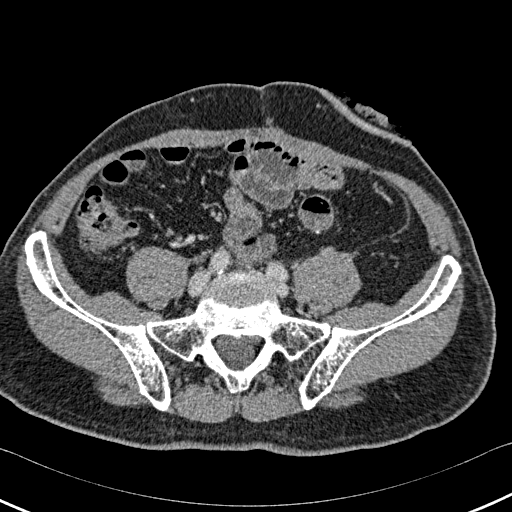
CT
The bone is located at rect(25, 231, 460, 410).